Liver | Computed tomography | 512x512 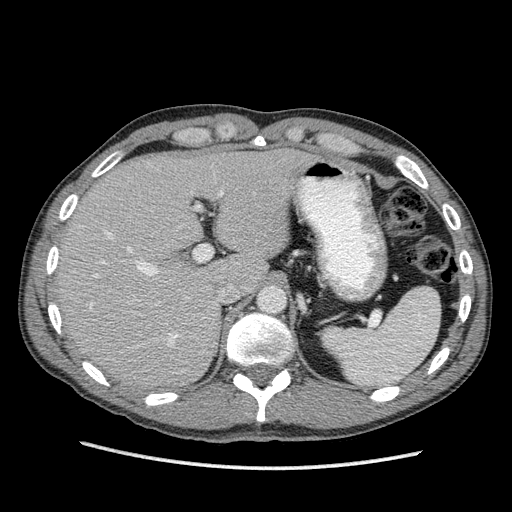 Liver: 54:147:326:393.